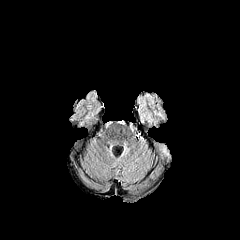
FLAIR MR image.
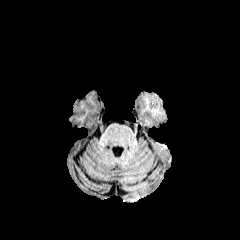
T1-weighted MR of the same slice.
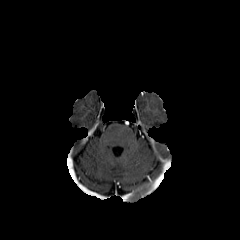
Post-contrast T1-weighted MR image of the same slice.
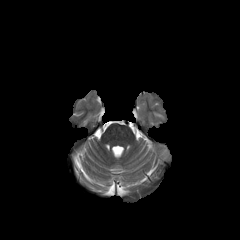
Same slice, T2-weighted MR image.
Head
Edema at bbox=[157, 144, 170, 158].